Field of view 240 mm wide, 1.00 mm slice spacing | Head
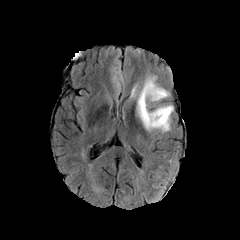
FLAIR MR.
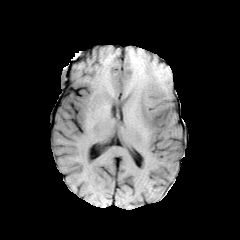
T1-weighted MR.
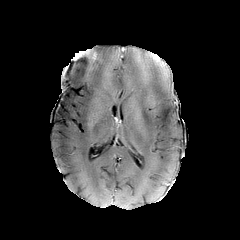
Post-contrast T1-weighted MRI.
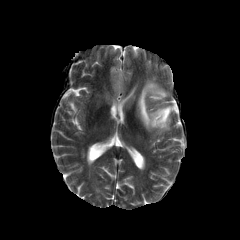
T2-weighted MR image of the same slice.
The edema is at x1=130 y1=76 x2=173 y2=131.